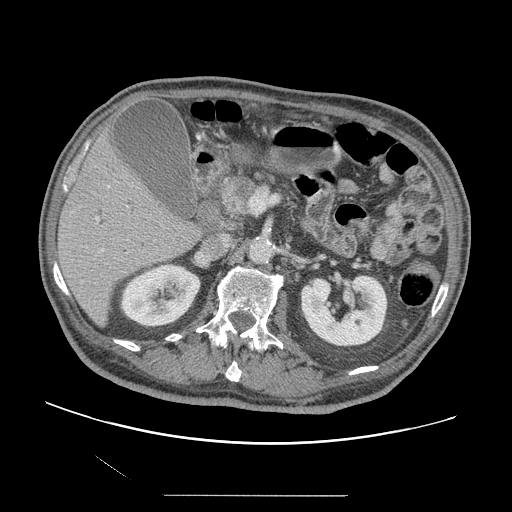 CT scan slice. Abdomen. 512x512 px.

The pancreatic tumor lies within left=230, top=178, right=252, bottom=198. The pancreas is bounded by left=217, top=175, right=261, bottom=218.